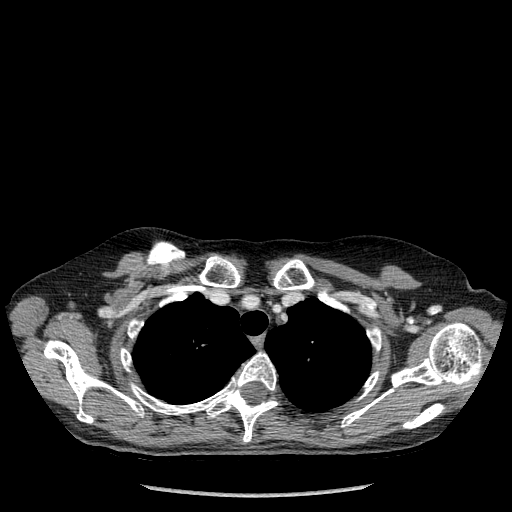 Chest, CT image

11 bone regions are located at 403, 403, 444, 428; 341, 322, 482, 427; 273, 259, 314, 291; 358, 371, 379, 399; 159, 286, 189, 306; 318, 288, 348, 311; 199, 255, 240, 289; 43, 340, 277, 442; 127, 319, 143, 338; 120, 348, 131, 371; 367, 327, 381, 351. 2 lung regions are located at 264, 297, 371, 412; 133, 292, 267, 404.